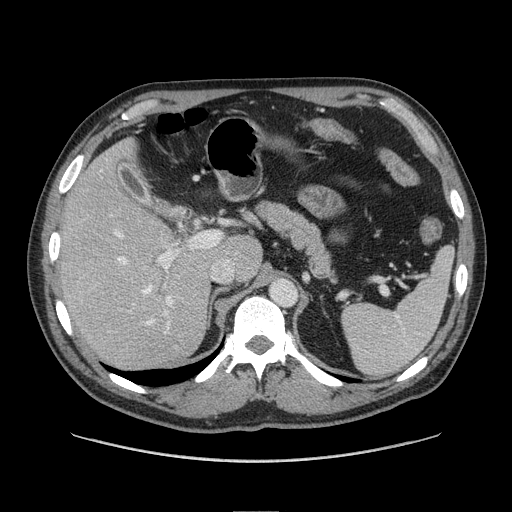 CT scan slice | Abdomen

The pancreas is located at x1=250, y1=198, x2=343, y2=284.